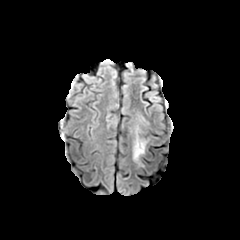
FLAIR magnetic resonance.
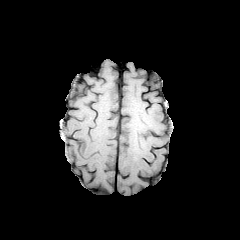
T1-weighted magnetic resonance of the same slice.
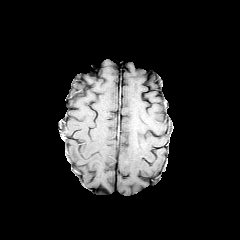
Same slice, post-contrast T1-weighted MRI.
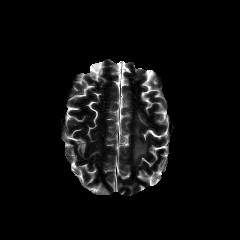
Same slice, T2-weighted MR image.
{"edema": ["bbox(134, 141, 144, 158)"]}